FLAIR magnetic resonance.
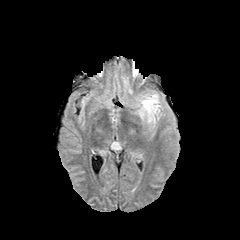
T1-weighted MR.
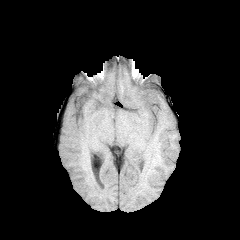
Post-contrast T1-weighted MR image.
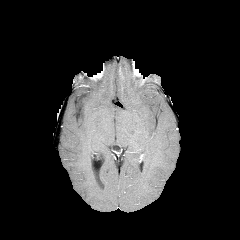
T2-weighted MR image.
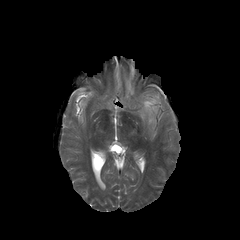
240x240 px
{"edema": ["x1=136 y1=92 x2=160 y2=126"]}